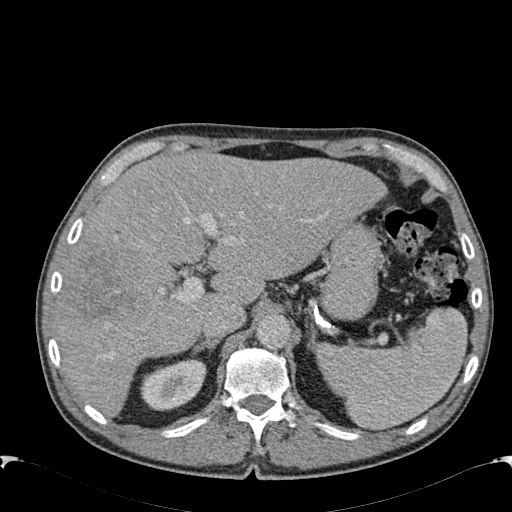

CT scan slice

kidney: [142,360,205,409] | liver lesion: [61,249,137,322] | liver: [55,153,385,417]